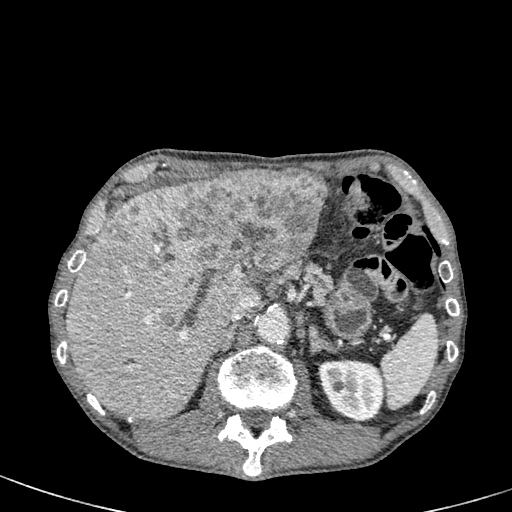
CT slice
Liver: bounding box bbox=[290, 168, 315, 174]; bbox=[65, 182, 258, 419].
Kidney: bounding box bbox=[320, 361, 382, 420].
Liver lesion: bounding box bbox=[162, 314, 175, 325]; bbox=[109, 225, 129, 240]; bbox=[178, 170, 328, 280].